Thorax; Image size 512x512; Computed tomography
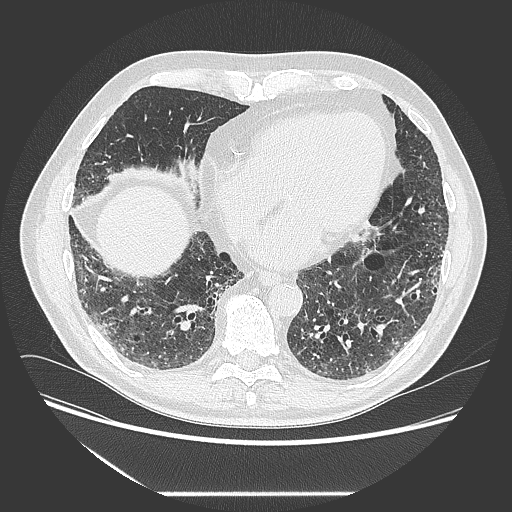 {"lung_tumor": ["x1=337 y1=215 x2=393 y2=268"]}